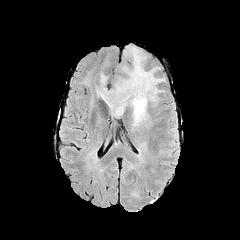
FLAIR MR image.
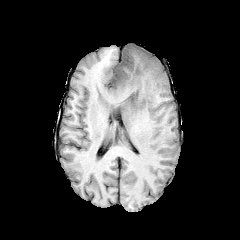
T1-weighted MRI of the same slice.
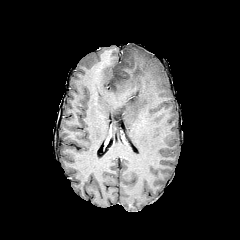
Same slice, post-contrast T1-weighted MR.
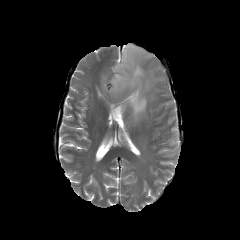
T2-weighted MR image.
Head
edema: region(106, 45, 164, 125) | non-enhancing tumor core: region(121, 90, 137, 103)